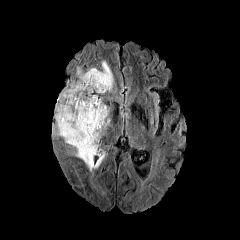
FLAIR MRI.
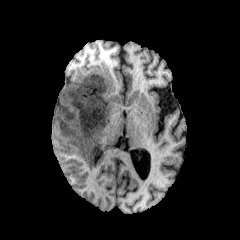
T1-weighted MR.
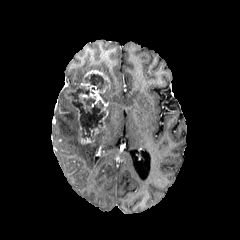
Post-contrast T1-weighted MRI of the same slice.
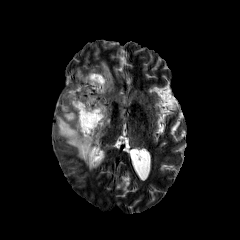
T2-weighted MRI of the same slice.
<segmentation>
  <enhancing_tumor>(78,134,94,143), (79,69,110,108)</enhancing_tumor>
  <non-enhancing_tumor_core>(57,72,106,142)</non-enhancing_tumor_core>
  <edema>(71,66,95,85), (54,113,106,171), (101,62,113,90)</edema>
</segmentation>